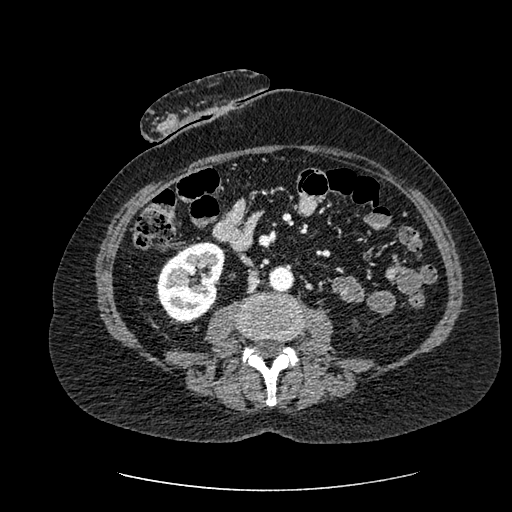
512x512, CT

kidney: (left=158, top=243, right=223, bottom=321)